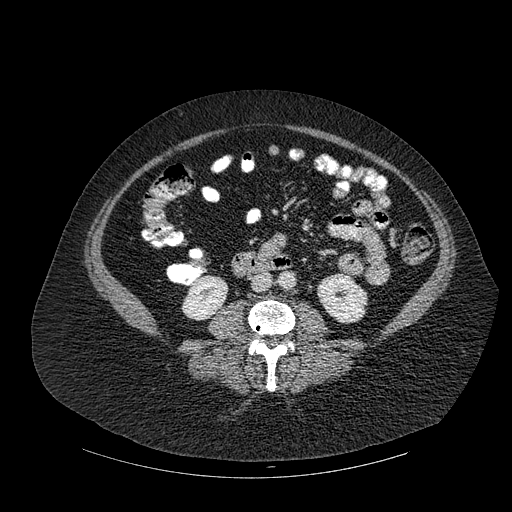

512x512 | CT
Segmented structures:
- kidney: {"x1": 318, "y1": 274, "x2": 366, "y2": 322}, {"x1": 182, "y1": 276, "x2": 227, "y2": 319}
- bone: {"x1": 248, "y1": 300, "x2": 294, "y2": 390}